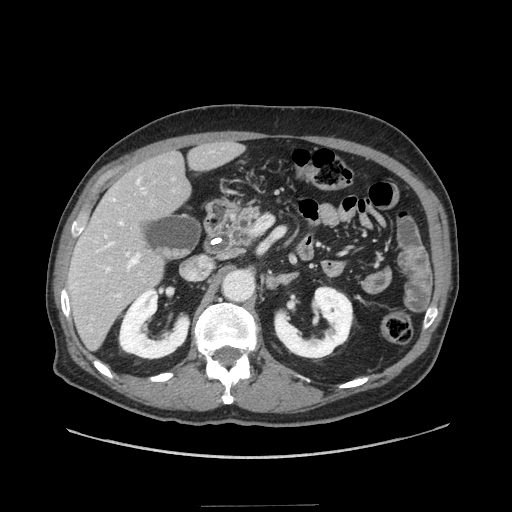
CT.
pancreas: 228,209,259,245 | pancreatic tumor: 234,231,246,242